FLAIR magnetic resonance.
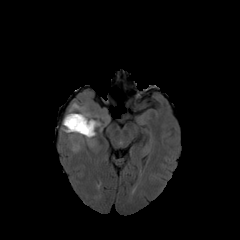
T1-weighted MRI.
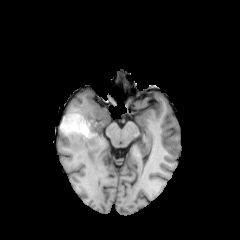
Post-contrast T1-weighted magnetic resonance.
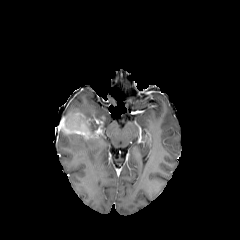
T2-weighted MR.
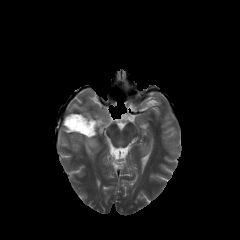
Findings:
• edema: <box>65,98,107,125</box>, <box>62,132,101,153</box>
• enhancing tumor: <box>59,114,103,137</box>
• non-enhancing tumor core: <box>82,115,98,131</box>